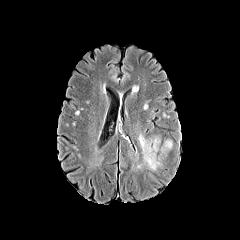
FLAIR MR.
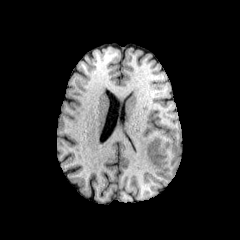
Same slice, T1-weighted MRI.
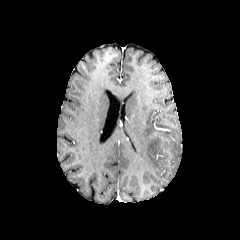
Post-contrast T1-weighted MR image of the same slice.
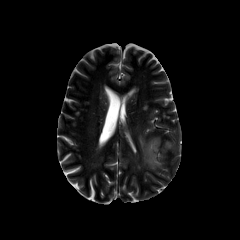
T2-weighted magnetic resonance.
240x240 px.
The edema is located at x1=139, y1=135, x2=159, y2=170.